Image width 387 mm, Slice 104/811, Pelvis, Image size 512x512, Computed tomography

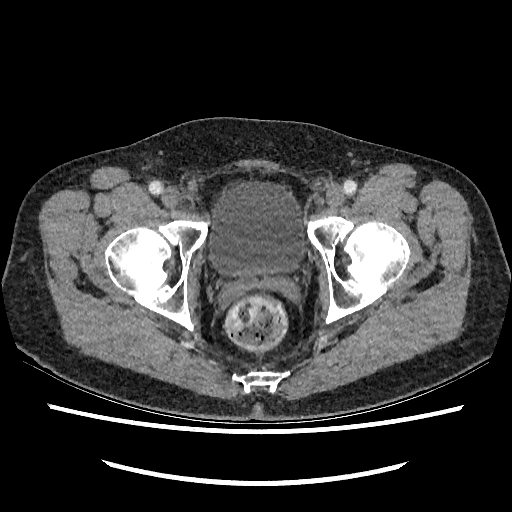

Urinary bladder: x1=208, y1=181, x2=309, y2=277.